Field of view 500x500 mm | Slice 67 of 144 | 512x512 | CT | Abdomen
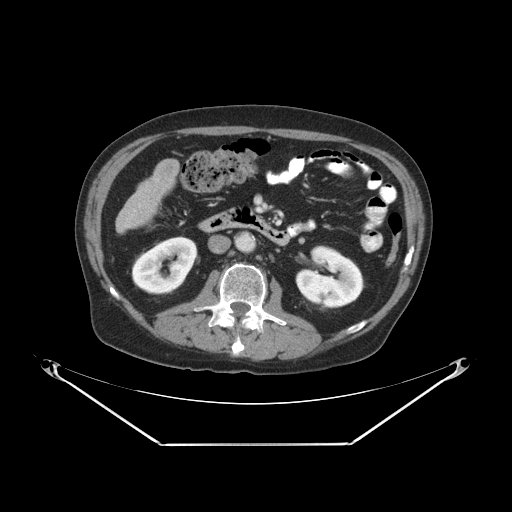 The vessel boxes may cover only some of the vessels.
liver_tumor:
  - <box>154,159,178,191</box>